Brain.
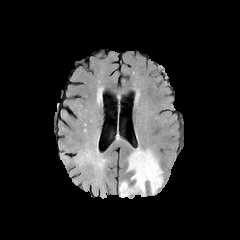
FLAIR MRI.
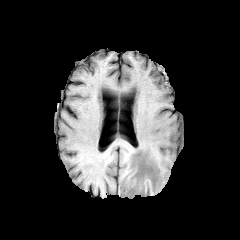
Same slice, T1-weighted MRI.
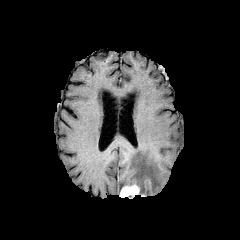
Post-contrast T1-weighted MR image of the same slice.
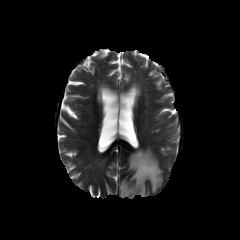
Same slice, T2-weighted MR.
{"edema": ["<bbox>127, 148, 163, 194</bbox>"], "enhancing_tumor": ["<bbox>120, 185, 140, 197</bbox>"]}